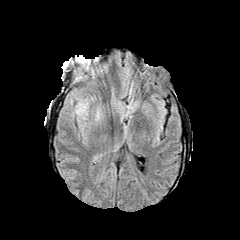
FLAIR MR.
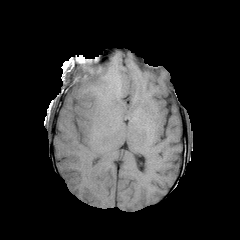
T1-weighted MR.
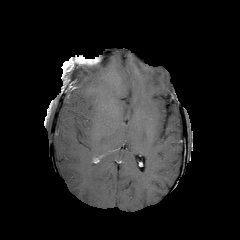
Post-contrast T1-weighted MRI.
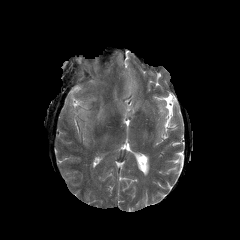
Same slice, T2-weighted MR.
Brain
The edema is at 75 101 87 115.